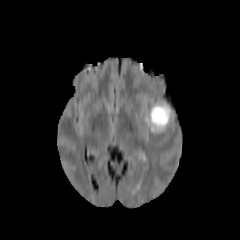
FLAIR MRI.
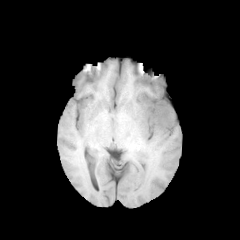
T1-weighted MRI.
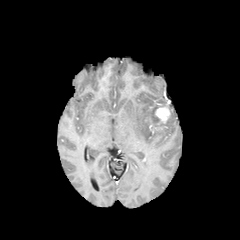
Post-contrast T1-weighted MRI.
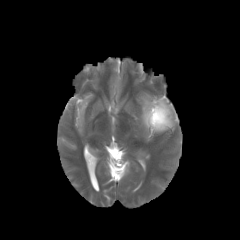
T2-weighted MR image of the same slice.
Image size 240x240
Enhancing tumor at left=155, top=104, right=171, bottom=124.
Edema at left=141, top=97, right=177, bottom=141.